FLAIR MRI.
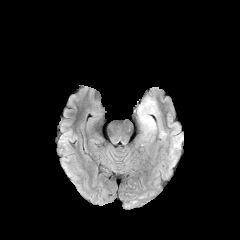
T1-weighted MR image.
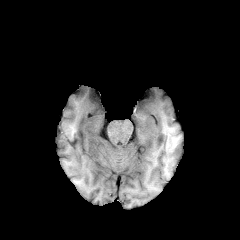
Post-contrast T1-weighted magnetic resonance.
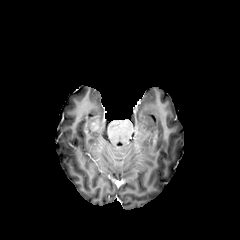
T2-weighted magnetic resonance.
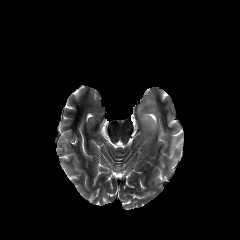
240x240 px, Brain
The edema is bounded by (137, 96, 167, 141).